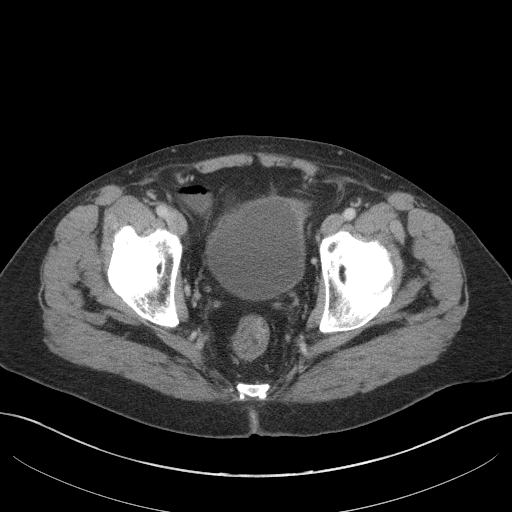 512x512, Pelvis, CT slice
Urinary bladder = (left=206, top=200, right=303, bottom=299).